CT scan slice

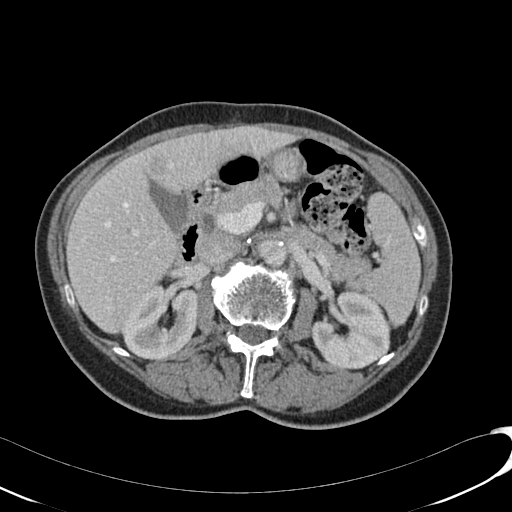
liver:
  - 67 127 301 332
focal_liver_lesion:
  - 215 146 240 162
  - 150 158 166 176
kidney:
  - 124 287 197 359
  - 312 292 388 368